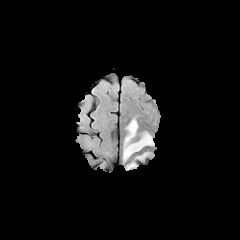
FLAIR MRI.
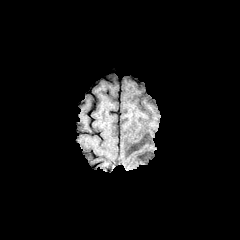
T1-weighted magnetic resonance.
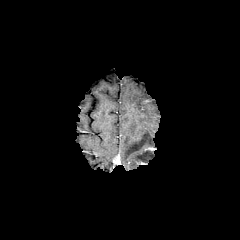
Same slice, post-contrast T1-weighted MRI.
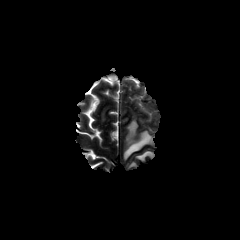
T2-weighted MR image.
Head
edema: bbox(124, 120, 154, 159); bbox(136, 151, 152, 159)